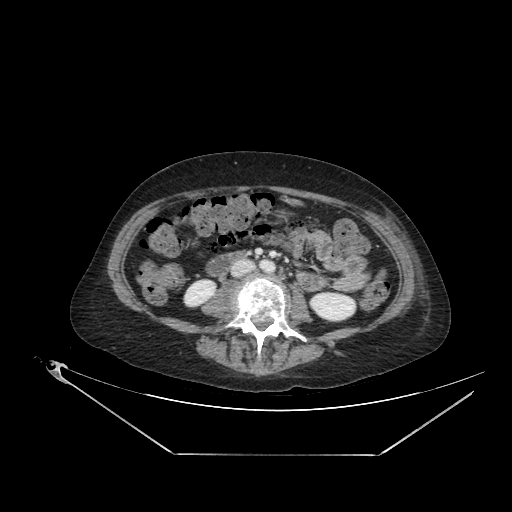
CT. Abdomen.

2 kidney regions are located at (311, 293, 354, 319), (185, 281, 215, 305).